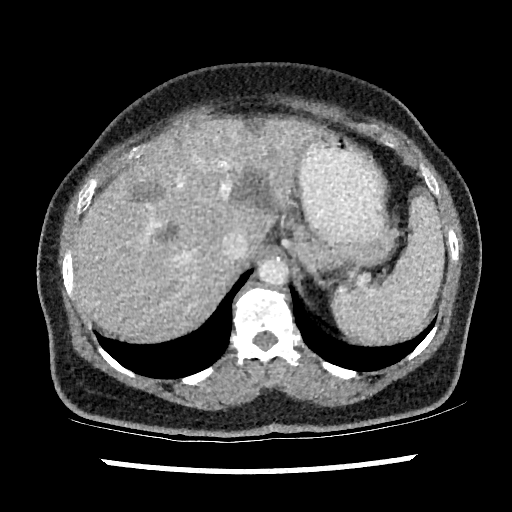

CT scan slice

liver:
  - 71, 117, 318, 338
focal_liver_lesion:
  - 230, 170, 275, 212
  - 239, 118, 264, 131
  - 127, 183, 163, 201
  - 155, 225, 176, 242